Chest | CT image | Field of view 411x411 mm | Slice 562/574
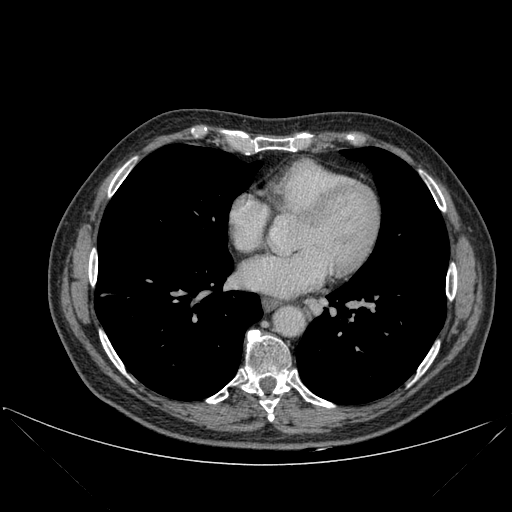 Lung: region(296, 147, 449, 403); region(94, 144, 262, 400).
Bone: region(241, 330, 334, 407); region(446, 263, 456, 299); region(108, 162, 129, 196); region(429, 178, 445, 211); region(89, 249, 97, 285); region(206, 375, 241, 403); region(415, 342, 439, 379); region(260, 398, 278, 421); region(254, 137, 295, 151); region(99, 331, 125, 374).